FLAIR MR image.
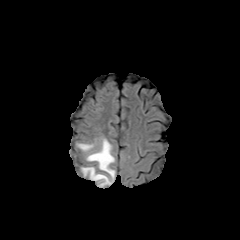
T1-weighted magnetic resonance.
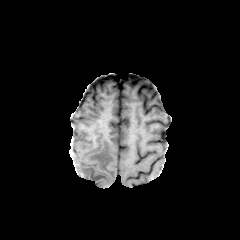
Post-contrast T1-weighted MR image.
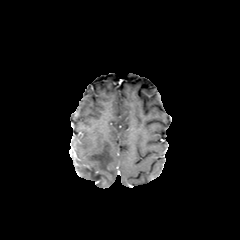
T2-weighted MR.
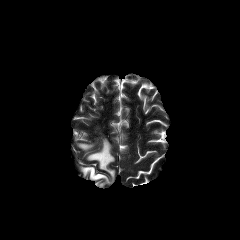
240x240 px. Brain.
The edema lies within {"x1": 76, "y1": 137, "x2": 115, "y2": 187}.